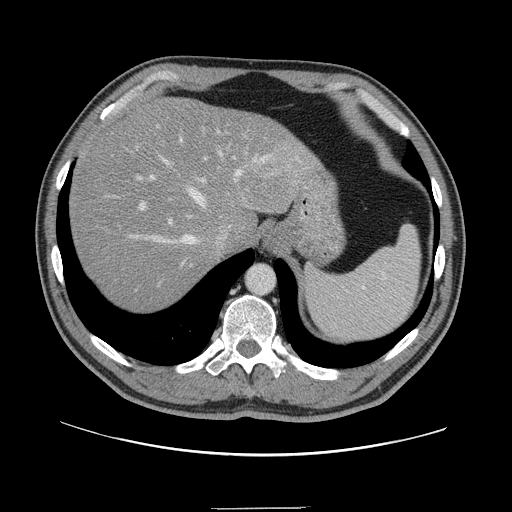
CT scan slice | Image size 512x512
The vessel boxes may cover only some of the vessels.
Liver tumor = <box>247,190,272,207</box>.
Principal 15 of 17 hepatic vessel regions = <box>254,157,266,162</box>, <box>179,235,196,243</box>, <box>180,138,182,141</box>, <box>138,177,142,179</box>, <box>130,235,145,238</box>, <box>218,130,219,132</box>, <box>150,176,154,179</box>, <box>234,170,241,180</box>, <box>190,189,204,205</box>, <box>219,151,222,156</box>, <box>140,203,145,209</box>, <box>197,179,205,181</box>, <box>150,238,168,242</box>, <box>163,159,169,165</box>, <box>169,219,172,224</box>.